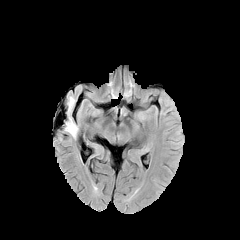
FLAIR MR.
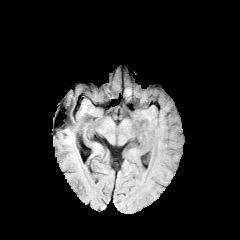
T1-weighted MRI.
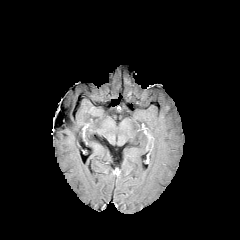
Post-contrast T1-weighted MR of the same slice.
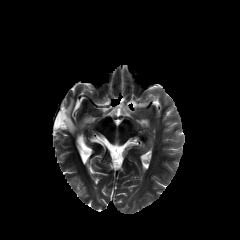
T2-weighted MRI.
Brain
edema:
  - [64,97,78,136]